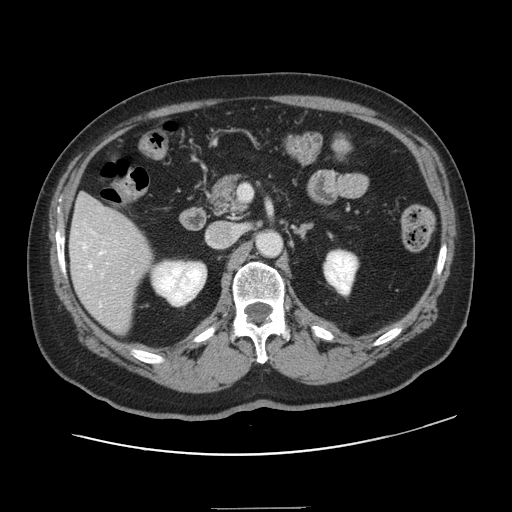
CT image.

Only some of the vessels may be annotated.
Hepatic vessel — 83:244:87:249, 88:264:91:267, 99:251:103:254.